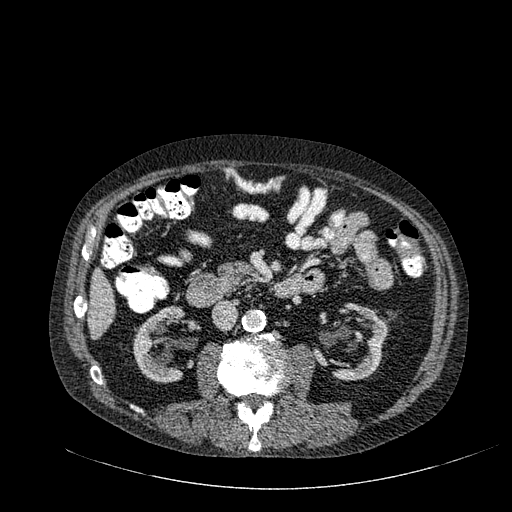

CT slice, 512x512 px
Kidney: bounding box bbox(133, 306, 197, 382); bbox(319, 303, 387, 380); bbox(181, 320, 200, 329); bbox(316, 349, 328, 365); bbox(320, 312, 326, 323).
Liver: bounding box bbox(89, 268, 114, 337).